Liver. CT image. 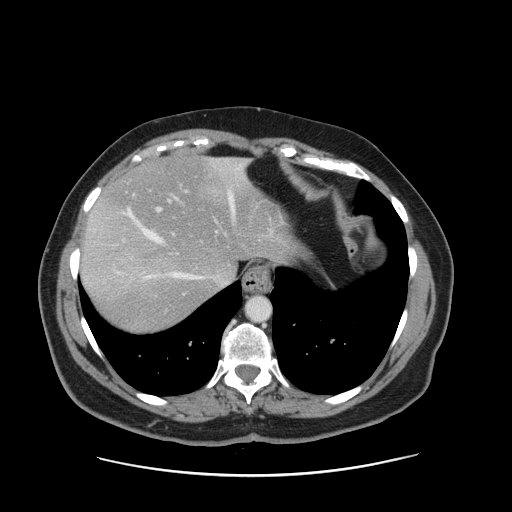
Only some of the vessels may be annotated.
5 hepatic vessel regions appear at l=157, t=207, r=160, b=210; l=229, t=193, r=234, b=216; l=174, t=273, r=180, b=276; l=169, t=200, r=170, b=202; l=238, t=167, r=240, b=168.